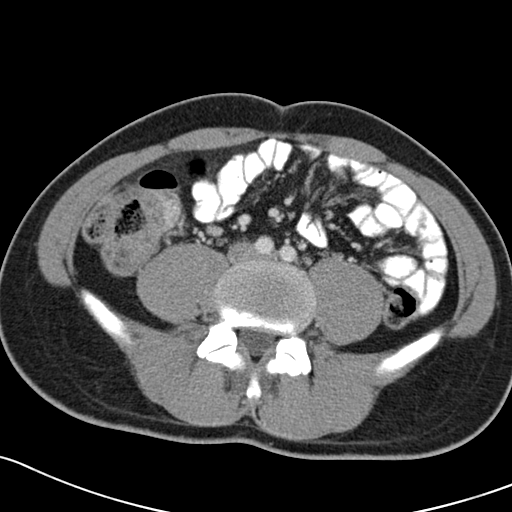 CT scan slice; 512x512
Colon tumor — 121 188 180 265.